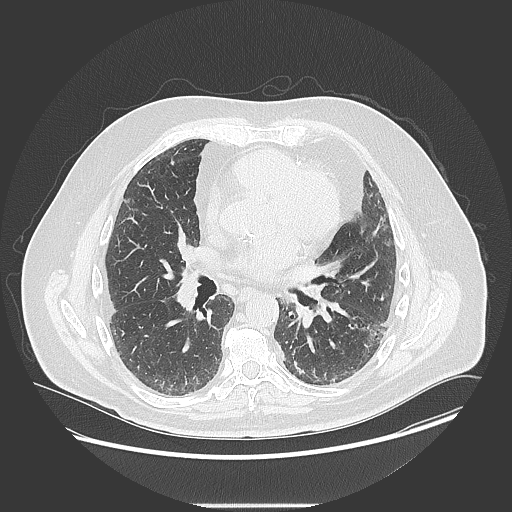 CT scan slice
3 lung tumor regions are bounded by <bbox>273, 338, 286, 361</bbox>, <bbox>293, 360, 305, 374</bbox>, <bbox>279, 298, 294, 312</bbox>.